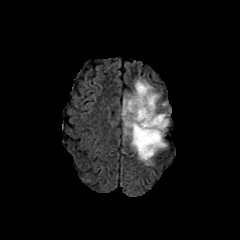
FLAIR MRI.
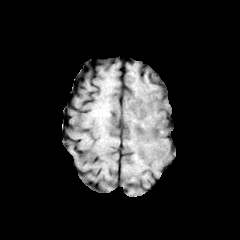
T1-weighted MR image.
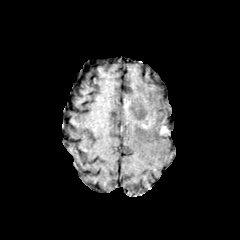
Same slice, post-contrast T1-weighted magnetic resonance.
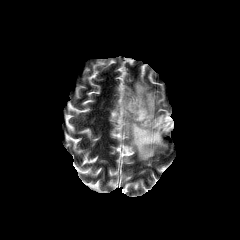
Same slice, T2-weighted MRI.
Brain
Annotated regions:
- non-enhancing tumor core: (159, 118, 168, 130), (122, 94, 143, 120), (135, 109, 155, 128)
- edema: (120, 78, 169, 164)